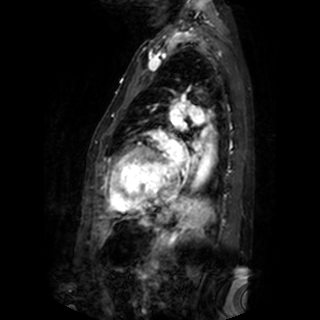 Cardiac. Magnetic resonance. <segmentation>
  <left_atrium>bbox=[171, 110, 181, 124]; bbox=[165, 141, 183, 175]</left_atrium>
</segmentation>